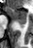
Hippocampus | Magnetic resonance

<segmentation>
  <anterior_hippocampus>box(4, 6, 26, 21)</anterior_hippocampus>
  <posterior_hippocampus>box(19, 22, 25, 26)</posterior_hippocampus>
</segmentation>